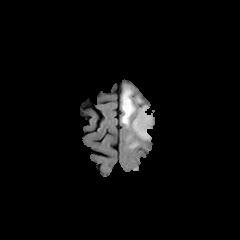
FLAIR magnetic resonance.
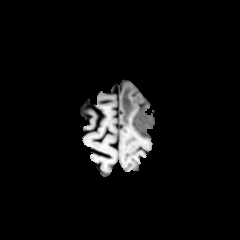
T1-weighted MR image of the same slice.
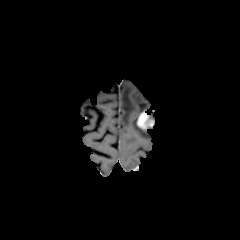
Same slice, post-contrast T1-weighted MRI.
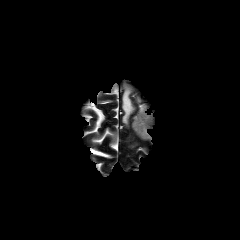
Same slice, T2-weighted MR image.
Brain
Findings:
- edema: [x1=121, y1=85, x2=135, y2=127], [x1=132, y1=106, x2=149, y2=139]
- enhancing tumor: [x1=137, y1=111, x2=153, y2=130]